Field of view 400 mm wide, 1.37 mm slice spacing. Heart. 320x320 px. MRI.

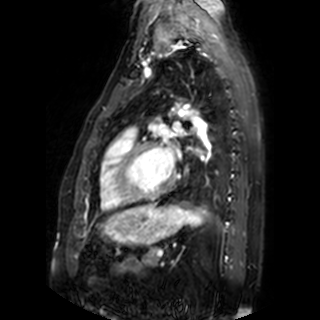

2 left atrium regions appear at 164:148:173:167, 174:123:182:131.